CT scan slice. 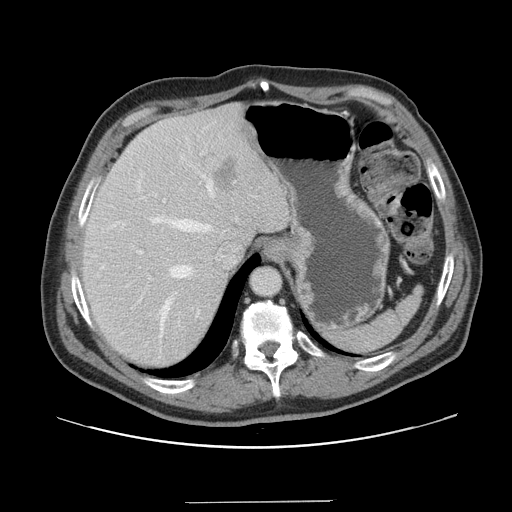

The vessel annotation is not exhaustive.
6 hepatic vessel regions are bounded by 163:199:164:201, 207:180:213:196, 150:216:210:231, 170:265:191:277, 137:250:142:253, 161:298:171:331. The liver tumor is at 209:156:235:188.